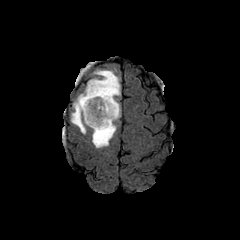
FLAIR MR image.
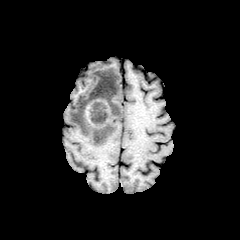
Same slice, T1-weighted MR.
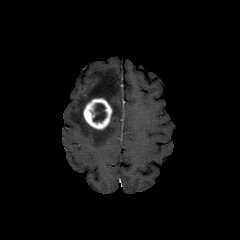
Post-contrast T1-weighted magnetic resonance.
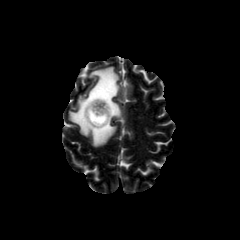
Same slice, T2-weighted MR image.
Brain
enhancing tumor: bbox(83, 98, 112, 130) | edema: bbox(69, 66, 121, 148) | non-enhancing tumor core: bbox(94, 103, 105, 121)